CT scan slice | Liver
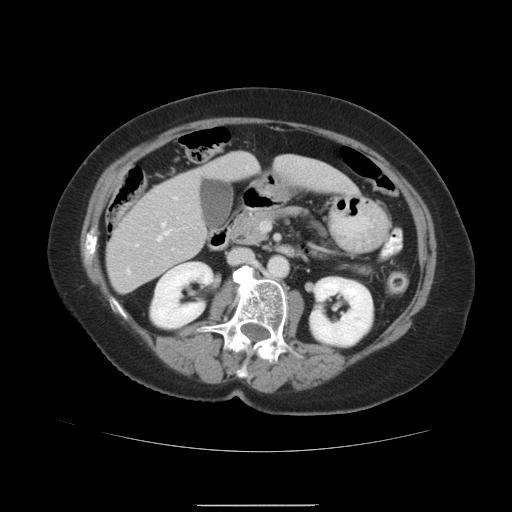 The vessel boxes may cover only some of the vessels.
<segmentation>
  <hepatic_vessel>left=174, top=197, right=177, bottom=199; left=127, top=268, right=131, bottom=273; left=173, top=248, right=174, bottom=249; left=158, top=222, right=170, bottom=240; left=137, top=244, right=138, bottom=246</hepatic_vessel>
</segmentation>